Slice 618 of 687; Head; CT image
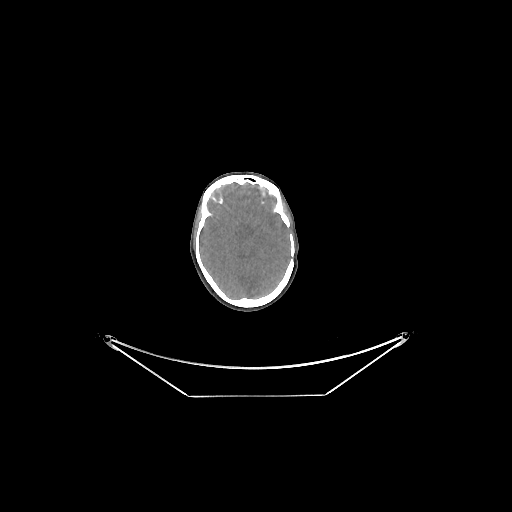
{
  "brain": [
    "199,182,291,299"
  ]
}